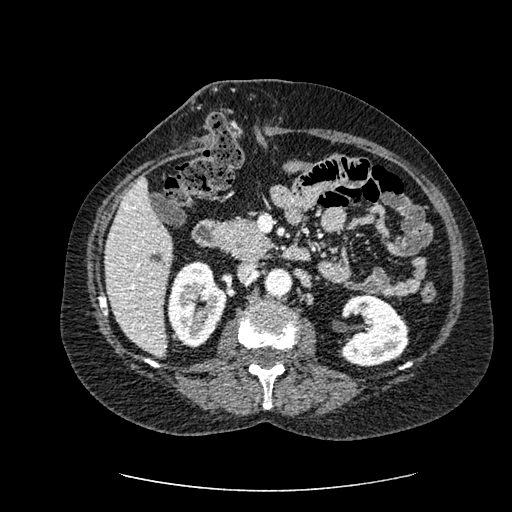

CT slice
kidney: (342, 295, 407, 365), (168, 262, 225, 346) | liver: (105, 177, 171, 355) | focal liver lesion: (149, 253, 162, 262)